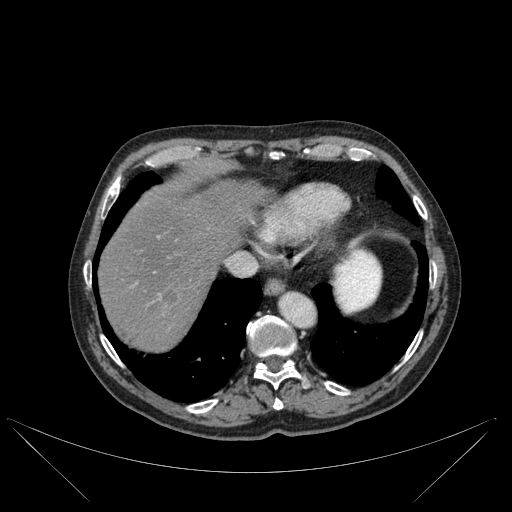 512x512 px | Computed tomography | Liver

* hepatic lesion: 162, 289, 176, 303
* lung: 311, 243, 428, 385; 92, 171, 261, 401; 376, 166, 418, 224
* bone: 84, 266, 91, 284; 254, 360, 301, 388; 404, 332, 422, 360; 413, 196, 426, 218; 100, 335, 121, 364; 324, 382, 348, 395; 429, 264, 437, 284; 105, 178, 119, 200; 247, 315, 295, 357; 273, 399, 282, 409; 243, 376, 248, 391; 187, 399, 217, 413; 269, 153, 283, 159
* liver: 98, 180, 270, 352